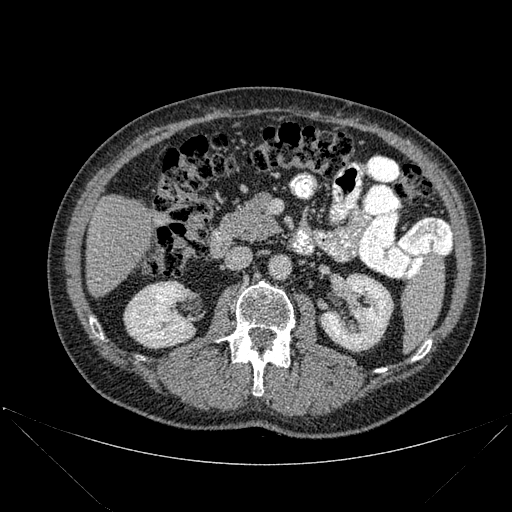
CT slice | 512x512
Kidney — {"x1": 321, "y1": 274, "x2": 393, "y2": 350}, {"x1": 124, "y1": 281, "x2": 194, "y2": 347}.
Bone — {"x1": 90, "y1": 317, "x2": 102, "y2": 338}, {"x1": 217, "y1": 281, "x2": 294, "y2": 395}, {"x1": 412, "y1": 340, "x2": 431, "y2": 360}.
Liver — {"x1": 86, "y1": 195, "x2": 151, "y2": 296}.